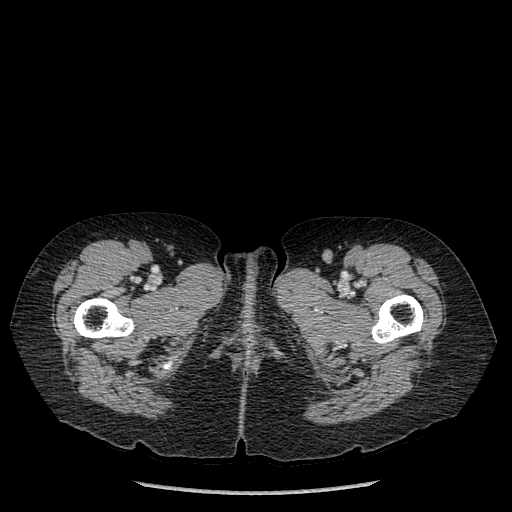 CT slice
bone: [371, 293, 424, 343], [72, 297, 134, 338], [162, 356, 176, 369]